Slice 20 of 38. CT slice.
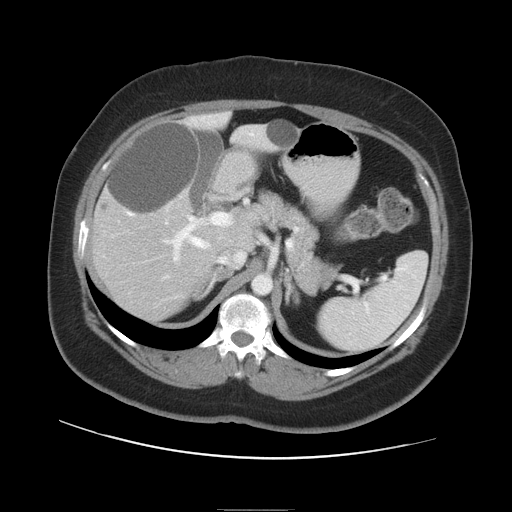 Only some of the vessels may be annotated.
Findings:
• hepatic vessel: region(172, 217, 207, 259); region(211, 213, 230, 225)